Slice 430/846 | CT slice | Image width 387 mm | 512x512 | Abdomen
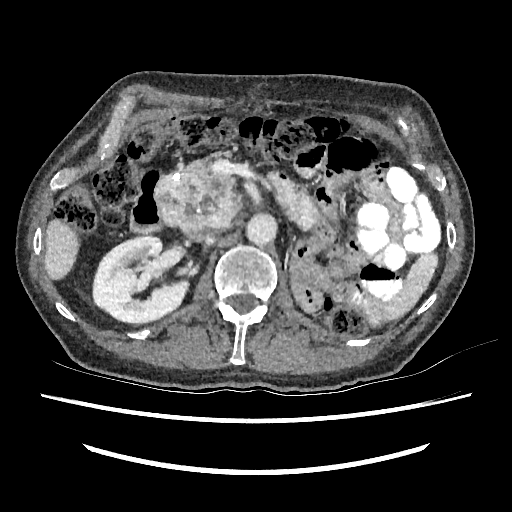 The liver appears at x1=45 y1=221 x2=78 y2=278. The kidney lies within x1=93 y1=236 x2=187 y2=322.